CT. Abdomen. 512x512 px.

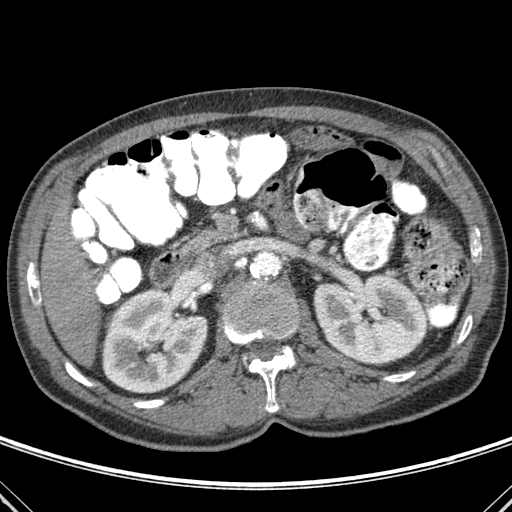
Liver: 41 220 100 364, 60 196 70 207.
Bone: 247 346 295 412, 224 270 297 344, 471 230 481 256, 384 371 414 382, 252 212 265 228, 65 362 92 386, 27 262 39 297, 457 315 472 343, 134 400 163 408.
Kidney: 315 268 426 362, 104 290 206 391.